Image size 512x512; CT slice 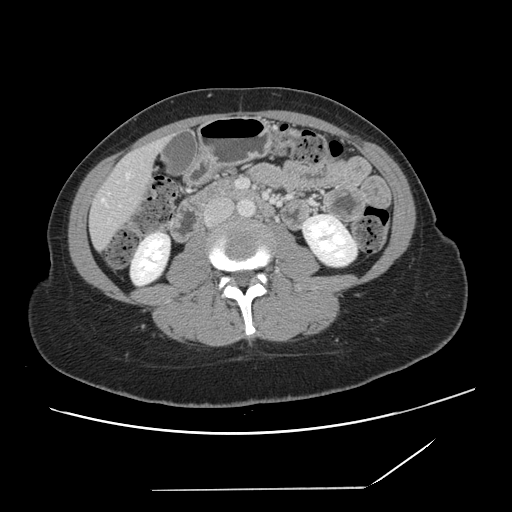 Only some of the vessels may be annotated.
hepatic vessel: bbox=[101, 199, 106, 205]; bbox=[126, 173, 129, 178]